FLAIR MRI.
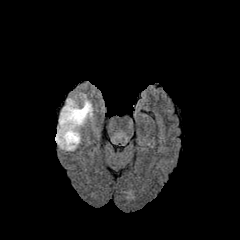
T1-weighted MR.
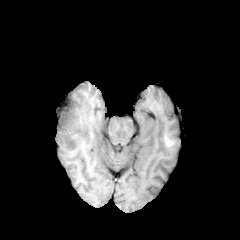
Post-contrast T1-weighted MR.
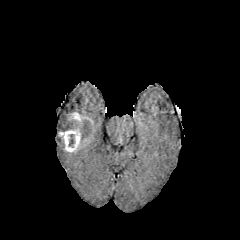
T2-weighted MRI.
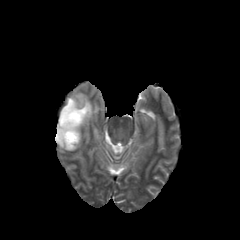
Head.
2 non-enhancing tumor core regions are bounded by left=69, top=134, right=74, bottom=146; left=59, top=99, right=83, bottom=131. The enhancing tumor appears at left=58, top=112, right=82, bottom=151. 2 edema regions appear at left=66, top=92, right=94, bottom=131; left=55, top=124, right=66, bottom=150.